240x240, Brain, Field of view 240 mm wide, 1.00 mm slice spacing
FLAIR MR.
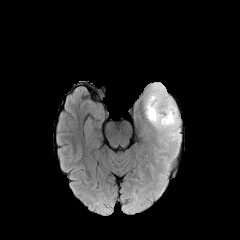
T1-weighted MRI.
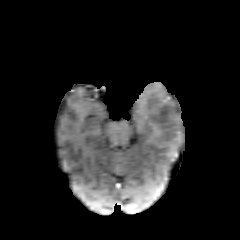
Post-contrast T1-weighted magnetic resonance.
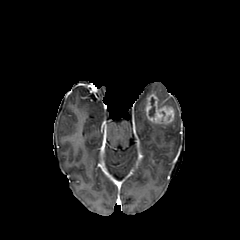
T2-weighted MRI.
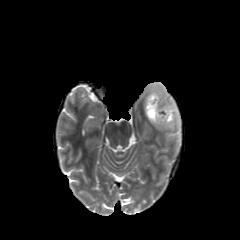
Edema: bounding box [144, 82, 181, 148].
Enhancing tumor: bounding box [145, 93, 174, 124].
Non-enhancing tumor core: bounding box [149, 98, 155, 116].